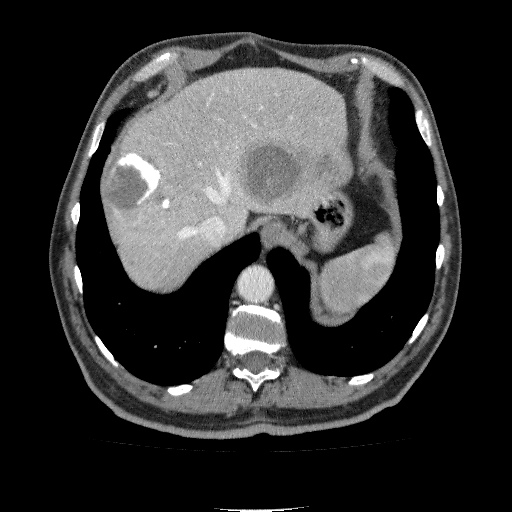

Liver, CT slice, 512x512 px
- liver: <bbox>107, 69, 352, 293</bbox>
- liver lesion: <bbox>235, 137, 339, 204</bbox>, <bbox>103, 148, 175, 222</bbox>